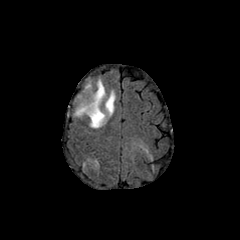
FLAIR magnetic resonance.
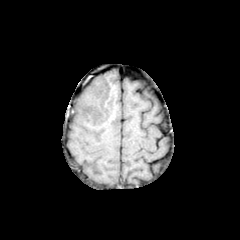
T1-weighted MRI of the same slice.
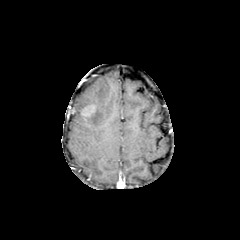
Post-contrast T1-weighted magnetic resonance of the same slice.
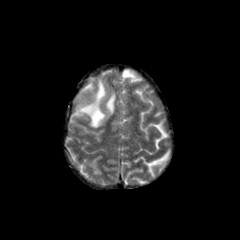
Same slice, T2-weighted MRI.
Head
enhancing_tumor:
  - rect(80, 105, 95, 117)
edema:
  - rect(74, 79, 115, 127)